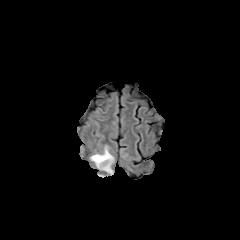
FLAIR MR image.
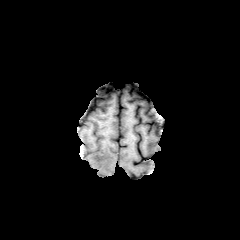
T1-weighted MR image.
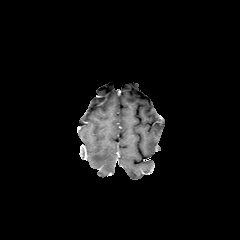
Post-contrast T1-weighted MR image.
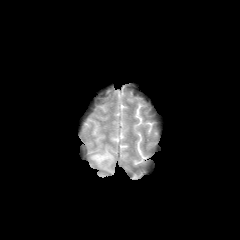
Same slice, T2-weighted MR image.
Head
Annotated regions:
- edema: (90, 146, 114, 173)